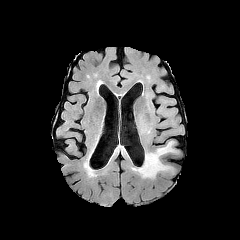
FLAIR MR.
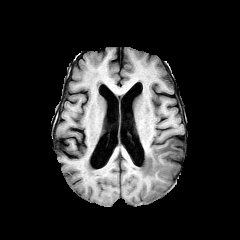
T1-weighted magnetic resonance of the same slice.
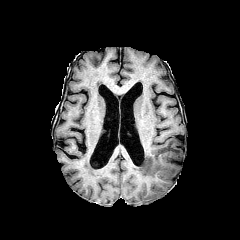
Post-contrast T1-weighted MRI.
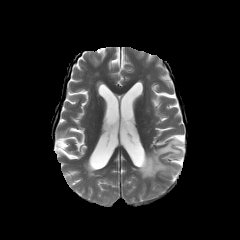
T2-weighted MR image.
240x240 px | Head
The edema is bounded by box(131, 141, 179, 178).